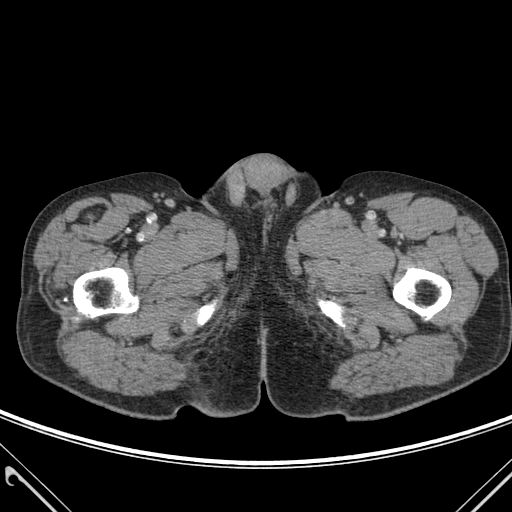

CT scan slice; 512x512
4 bone regions are located at [x1=73, y1=268, x2=138, y2=317], [x1=184, y1=300, x2=216, y2=329], [x1=393, y1=268, x2=450, y2=319], [x1=317, y1=298, x2=353, y2=329].